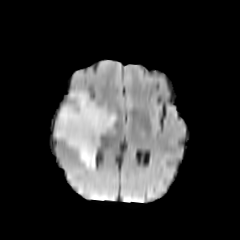
FLAIR magnetic resonance.
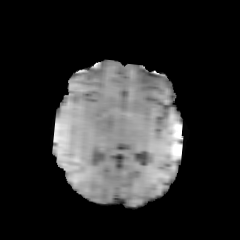
Same slice, T1-weighted MRI.
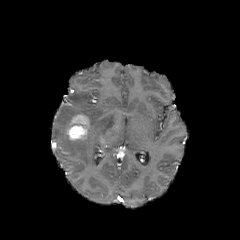
Post-contrast T1-weighted MR image.
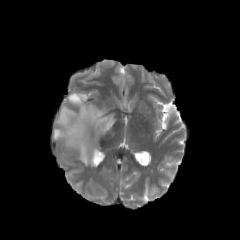
Same slice, T2-weighted magnetic resonance.
Head. 240x240 px.
Findings:
* enhancing tumor: x1=66 y1=114 x2=90 y2=141
* edema: x1=54 y1=92 x2=116 y2=169